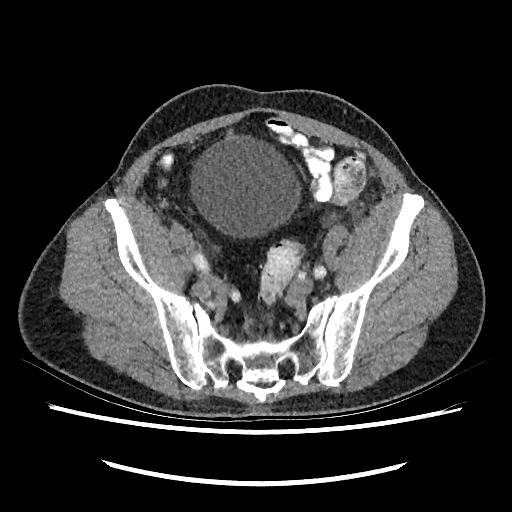 Lower abdomen, CT scan slice
urinary bladder: rect(190, 131, 301, 238)